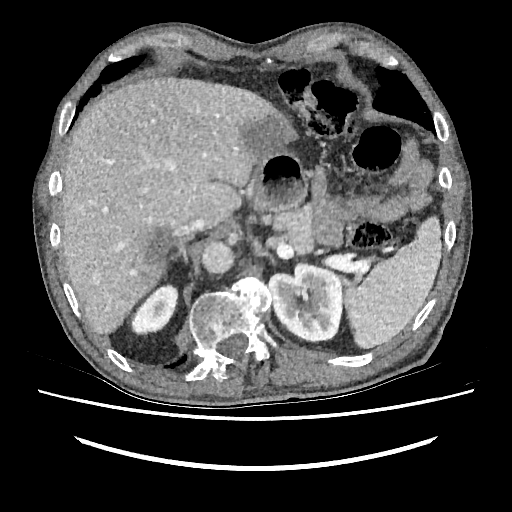

Computed tomography
Segmented structures:
* liver: <box>62,77,297,333</box>
* kidney: <box>268,264,341,340</box>, <box>133,286,176,332</box>
* liver lesion: <box>240,116,289,155</box>, <box>141,227,172,282</box>